CT slice; Liver
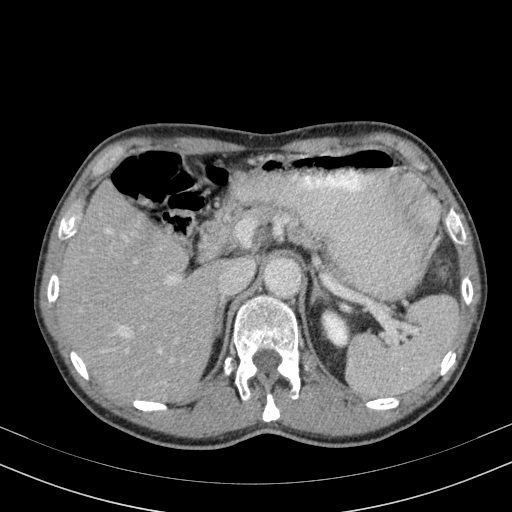 Kidney — box=[324, 315, 346, 343].
Liver — box=[58, 179, 255, 404].